512x512. CT slice. Slice 116/141. Abdomen. 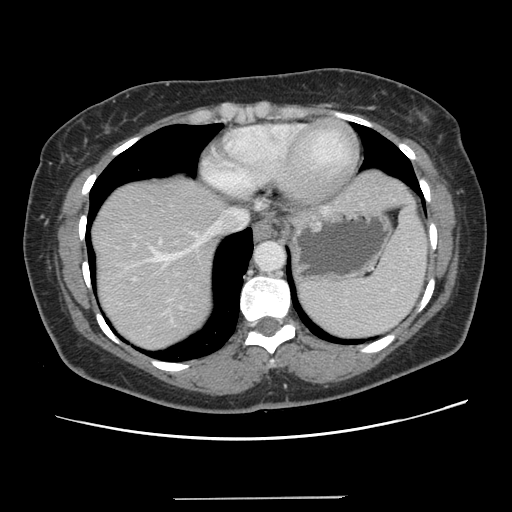

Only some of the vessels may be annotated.
Annotated regions:
- hepatic vessel: {"x1": 159, "y1": 240, "x2": 161, "y2": 243}, {"x1": 216, "y1": 223, "x2": 219, "y2": 226}, {"x1": 192, "y1": 227, "x2": 213, "y2": 240}, {"x1": 151, "y1": 248, "x2": 181, "y2": 260}